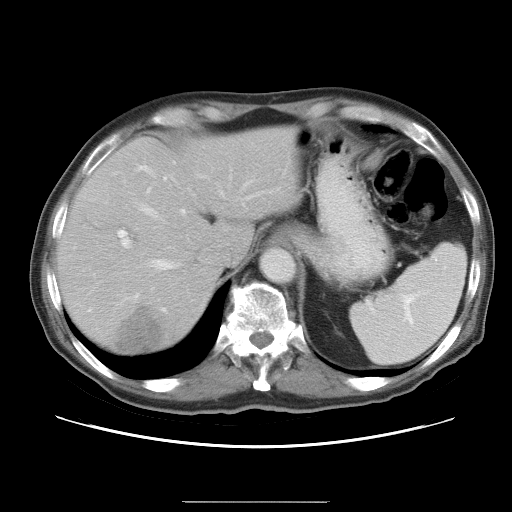
CT image

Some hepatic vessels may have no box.
hepatic_vessel:
  - bbox=[151, 288, 152, 289]
  - bbox=[172, 162, 174, 163]
  - bbox=[193, 194, 194, 195]
  - bbox=[135, 228, 136, 229]
  - bbox=[117, 230, 129, 247]
  - bbox=[199, 175, 204, 178]
  - bbox=[134, 294, 138, 302]
  - bbox=[187, 188, 189, 190]
  - bbox=[87, 309, 90, 311]
  - bbox=[179, 209, 185, 214]
liver_tumor:
  - bbox=[114, 309, 173, 352]